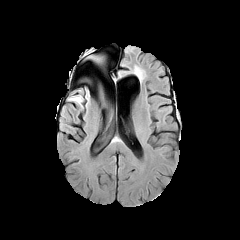
FLAIR MR.
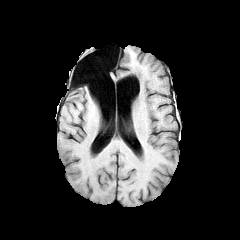
T1-weighted MRI.
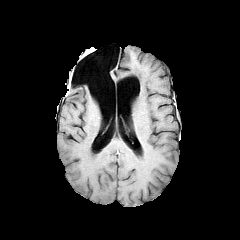
Post-contrast T1-weighted MR image.
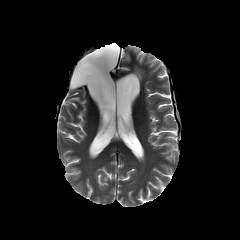
Same slice, T2-weighted MR.
240x240
The edema is at bbox(69, 91, 90, 105).